CT image | Field of view 406 mm wide, 2.50 mm slice spacing | 512x512 | Slice 34/92

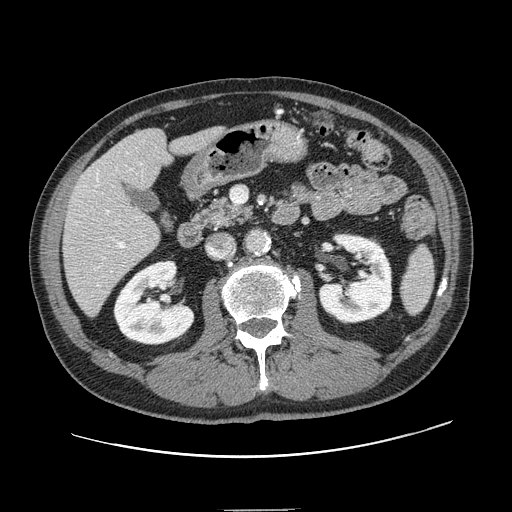

Annotated regions:
• pancreas: region(194, 196, 251, 229)